Slice index 68, CT scan slice, Image size 512x512
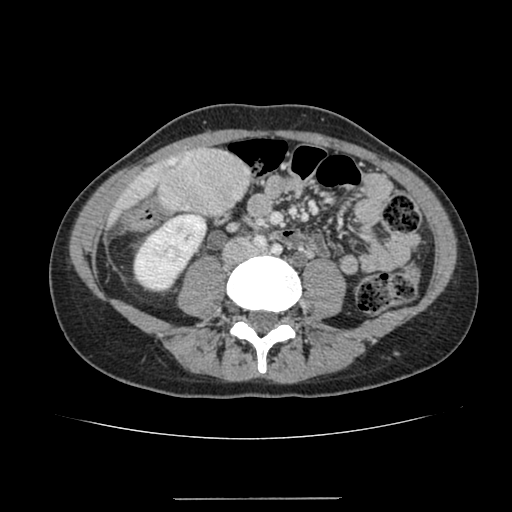
Liver: bounding box x1=106 y1=152 x2=186 y2=227.
Liver lesion: bounding box x1=159 y1=148 x2=250 y2=217.
Kidney: bounding box x1=135 y1=215 x2=205 y2=288.